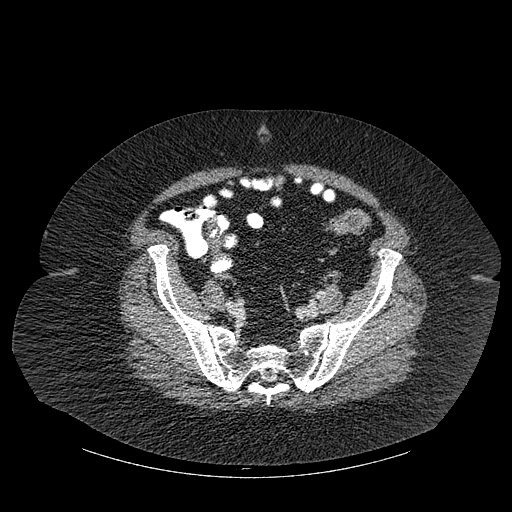
CT scan slice
Bone — {"x1": 148, "y1": 244, "x2": 401, "y2": 404}.